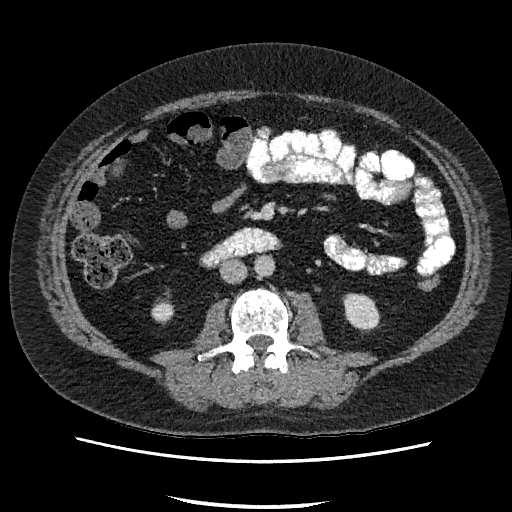
512x512 px; Abdomen; CT image

Kidney — (left=154, top=305, right=171, bottom=318), (left=345, top=295, right=377, bottom=327).